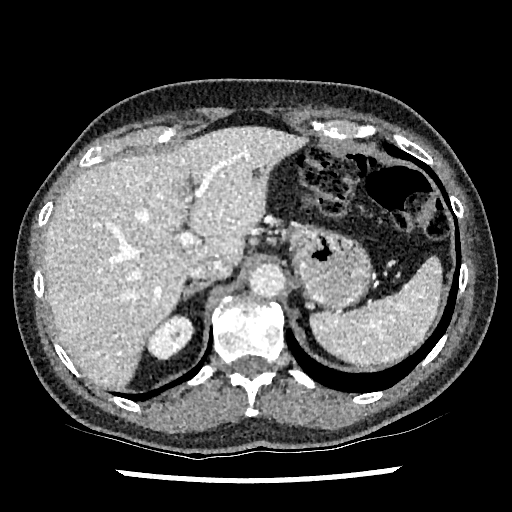 CT slice

Hepatic lesion: bounding box 252, 166, 266, 177.
Liver: bounding box 44, 126, 307, 387.
Kidney: bounding box 150, 318, 191, 357.